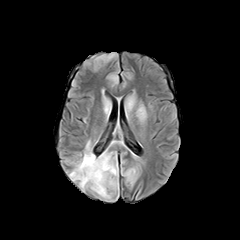
FLAIR MR.
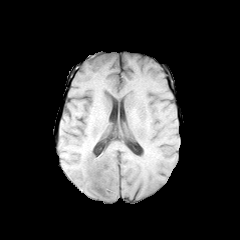
T1-weighted MR.
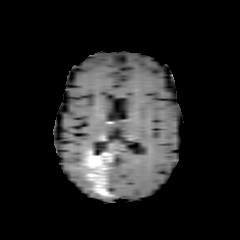
Same slice, post-contrast T1-weighted MR.
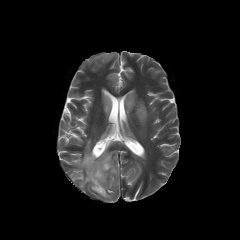
T2-weighted MR.
Head
Segmented structures:
* non-enhancing tumor core: left=86, top=167, right=96, bottom=179; left=99, top=169, right=109, bottom=197; left=101, top=152, right=109, bottom=169
* enhancing tumor: left=84, top=152, right=108, bottom=195
* edema: left=72, top=143, right=91, bottom=188; left=105, top=162, right=117, bottom=181